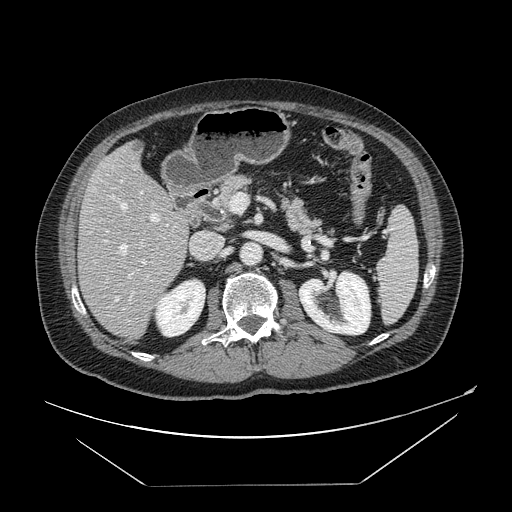

CT. pancreas: [216,176,249,207], [282,197,322,235]